Image width 240 mm; Head
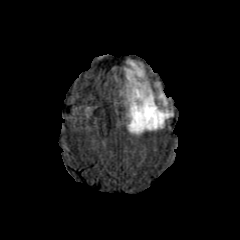
FLAIR MR.
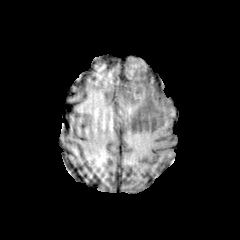
T1-weighted magnetic resonance.
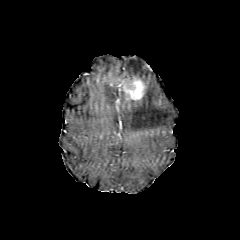
Post-contrast T1-weighted MR.
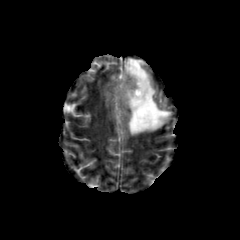
Same slice, T2-weighted magnetic resonance.
The edema is bounded by [x1=120, y1=59, x2=173, y2=134]. The enhancing tumor is at [x1=120, y1=77, x2=145, y2=100].